CT slice | Image size 512x512
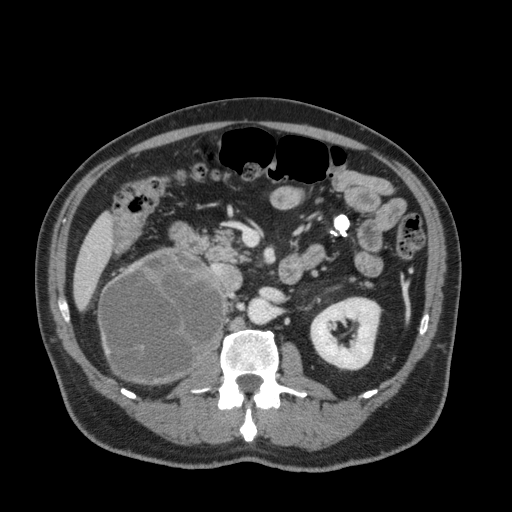 The liver is bounded by <box>75,213,112,307</box>. The kidney is bounded by <box>311,298,379,368</box>.